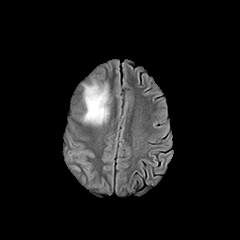
FLAIR MR.
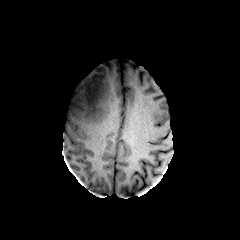
T1-weighted MRI.
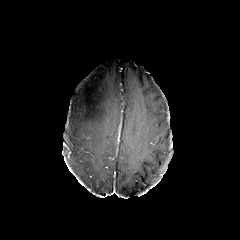
Same slice, post-contrast T1-weighted MR.
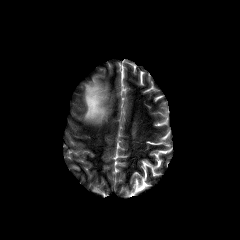
T2-weighted MRI.
edema:
  - [x1=81, y1=79, x2=109, y2=127]